Liver. CT slice.
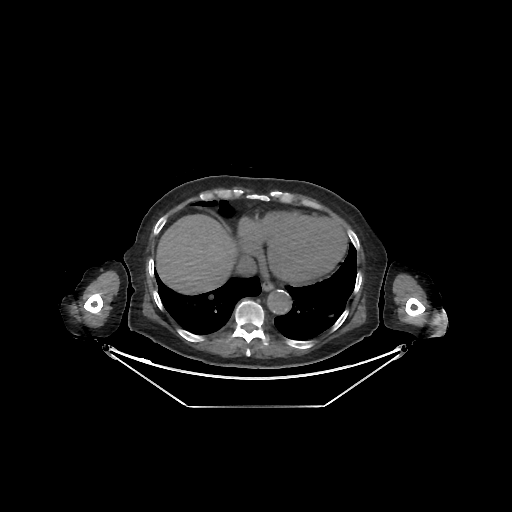

bone:
  - bbox=[249, 195, 268, 200]
  - bbox=[334, 311, 347, 329]
  - bbox=[84, 293, 102, 313]
  - bbox=[178, 330, 203, 341]
  - bbox=[148, 259, 153, 276]
  - bbox=[348, 230, 359, 248]
  - bbox=[405, 298, 424, 316]
  - bbox=[354, 274, 361, 291]
  - bbox=[287, 340, 311, 348]
  - bbox=[154, 217, 165, 233]
  - bbox=[153, 291, 161, 309]
  - bbox=[232, 300, 266, 344]
liver:
  - bbox=[157, 215, 236, 291]
lung:
  - bbox=[154, 271, 261, 334]
  - bbox=[274, 243, 356, 340]
  - bbox=[191, 200, 237, 218]